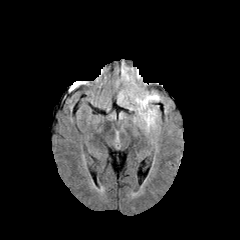
FLAIR MRI.
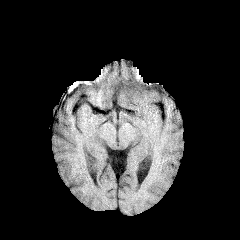
T1-weighted MR.
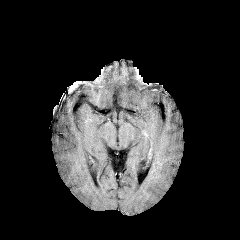
Post-contrast T1-weighted MRI of the same slice.
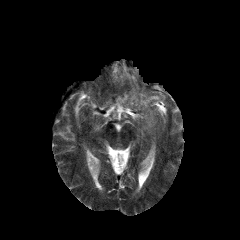
Same slice, T2-weighted MR image.
Brain.
Annotated regions:
* edema: region(135, 94, 159, 110); region(138, 108, 155, 129)